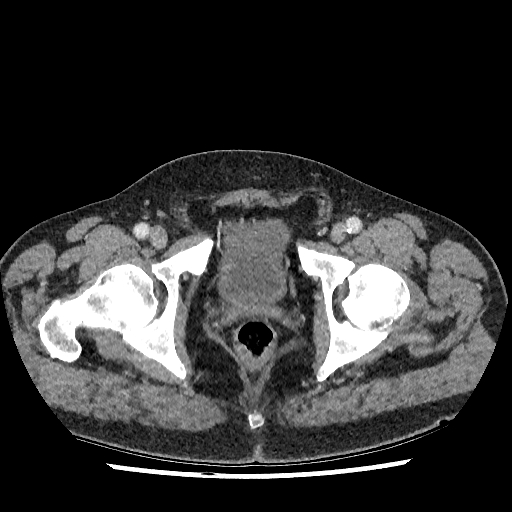

Pelvis. Computed tomography. 512x512 px.
Annotated regions:
- urinary bladder: 217 219 290 309